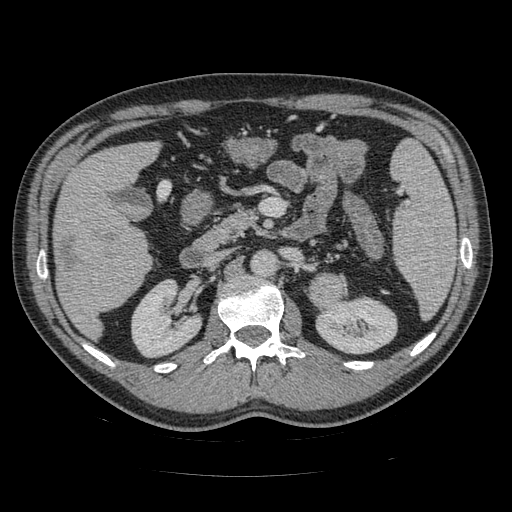
CT scan slice
pancreatic_tumor:
  - [x1=309, y1=273, x2=344, y2=308]
pancreas:
  - [x1=218, y1=210, x2=254, y2=237]